Slice 206/255. Chest. Image size 512x512. CT slice.
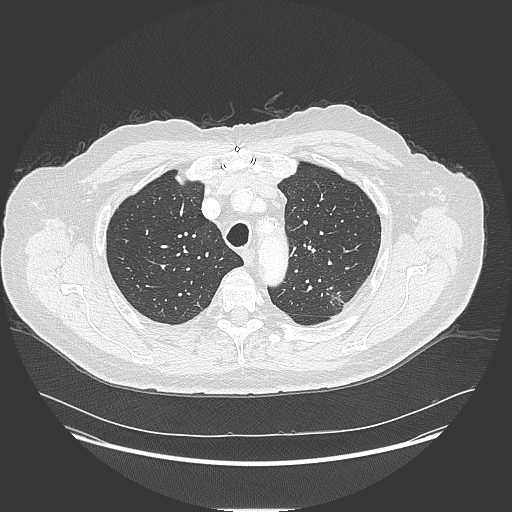

Lung tumor = 329, 286, 341, 305.